FLAIR MRI.
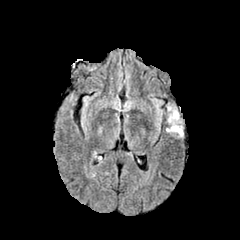
T1-weighted magnetic resonance.
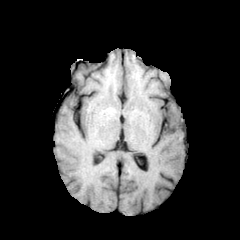
Post-contrast T1-weighted MRI.
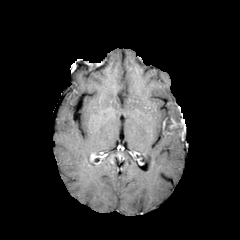
T2-weighted MR.
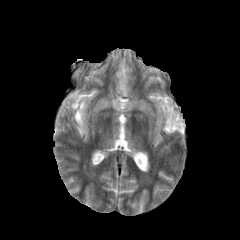
240x240, Brain
{"non-enhancing_tumor_core": ["166 116 184 133"], "edema": ["165 127 183 137", "150 98 162 124", "166 102 181 123"]}